240x240 | Head | Field of view 240 mm wide, 1.00 mm slice spacing
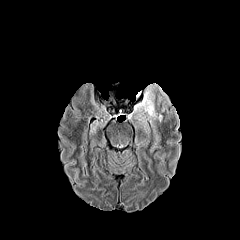
FLAIR magnetic resonance.
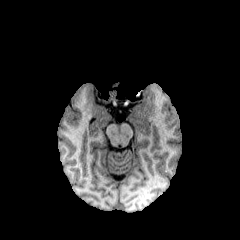
T1-weighted magnetic resonance of the same slice.
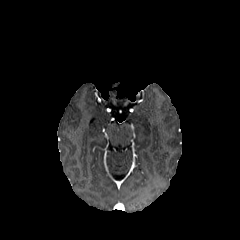
Post-contrast T1-weighted magnetic resonance.
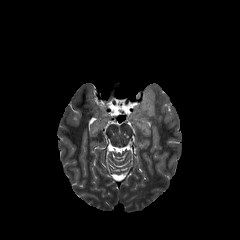
T2-weighted MRI.
Annotated regions:
* edema: 128, 85, 155, 135